FLAIR MR image.
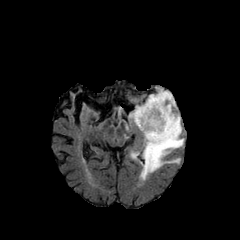
T1-weighted MRI.
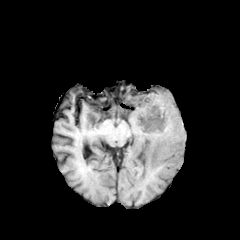
Post-contrast T1-weighted MR.
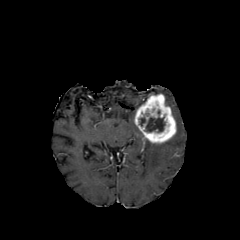
T2-weighted MRI.
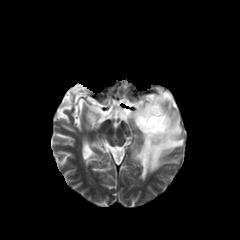
Head
non-enhancing tumor core: left=146, top=118, right=164, bottom=131 | edema: left=130, top=87, right=184, bottom=180; left=126, top=111, right=134, bottom=131; left=118, top=107, right=125, bottom=123 | enhancing tumor: left=134, top=93, right=174, bottom=143